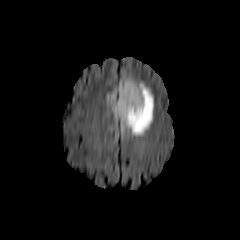
FLAIR MRI.
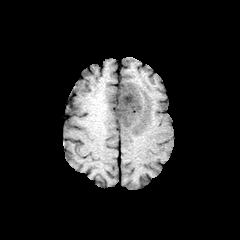
T1-weighted MRI.
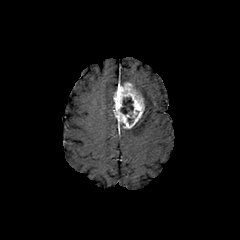
Same slice, post-contrast T1-weighted MR image.
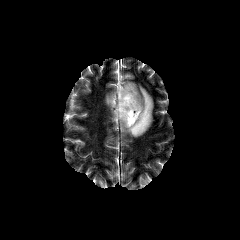
T2-weighted MR image.
Head
Enhancing tumor at bbox(112, 81, 144, 128).
Edema at bbox(121, 73, 154, 137); bbox(105, 88, 116, 109).
Non-enhancing tumor core at bbox(120, 97, 133, 114).